Slice index 81
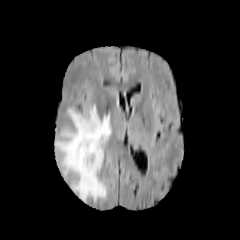
FLAIR MRI.
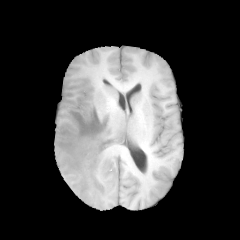
T1-weighted MR image.
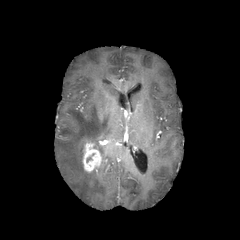
Post-contrast T1-weighted MR image.
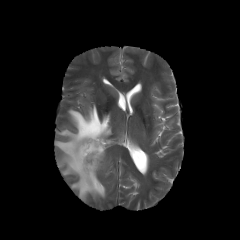
T2-weighted magnetic resonance.
<segmentation>
  <enhancing_tumor>82 143 101 171</enhancing_tumor>
  <edema>55 105 111 201</edema>
</segmentation>